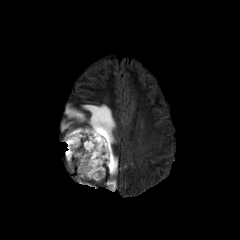
FLAIR MR.
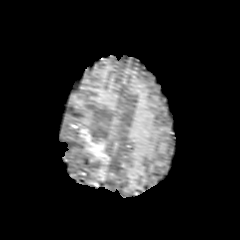
T1-weighted MRI.
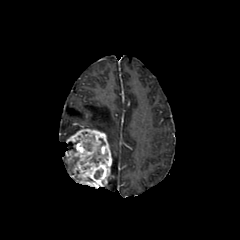
Post-contrast T1-weighted magnetic resonance.
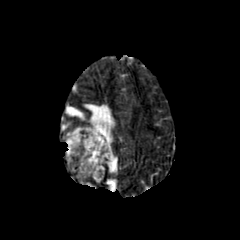
T2-weighted MR of the same slice.
Head
6 edema regions appear at 65 105 85 121, 107 179 116 191, 83 104 115 144, 111 154 117 175, 64 127 79 139, 61 122 71 131. The enhancing tumor is bounded by 64 126 113 188.